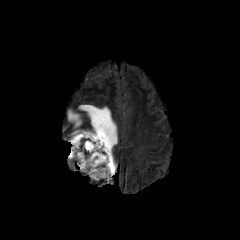
FLAIR MR image.
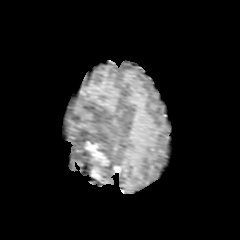
T1-weighted MR of the same slice.
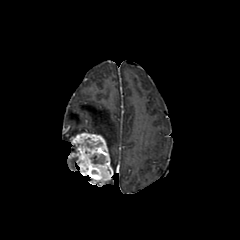
Post-contrast T1-weighted MRI.
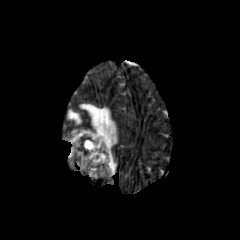
Same slice, T2-weighted MR image.
enhancing_tumor:
  - <box>68,130,113,183</box>
edema:
  - <box>68,110,81,126</box>
  - <box>79,104,117,174</box>